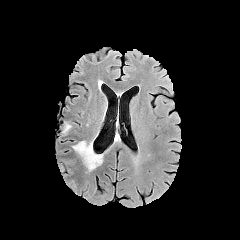
FLAIR MR image.
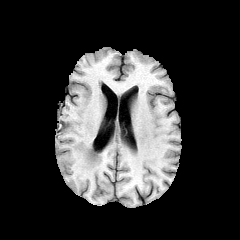
T1-weighted MRI.
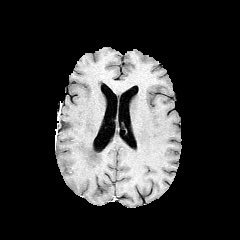
Same slice, post-contrast T1-weighted magnetic resonance.
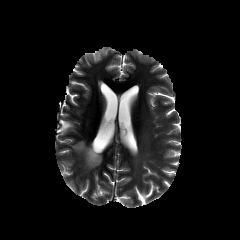
Same slice, T2-weighted MRI.
Image size 240x240
The edema is located at 72, 140, 101, 170.